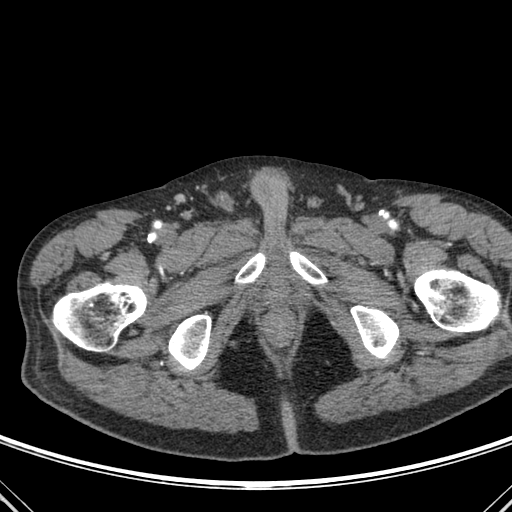

CT
bone: x1=236 y1=245 x2=326 y2=283, x1=53 y1=283 x2=153 y2=351, x1=351 y1=305 x2=399 y2=357, x1=169 y1=314 x2=210 y2=369, x1=414 y1=270 x2=509 y2=332